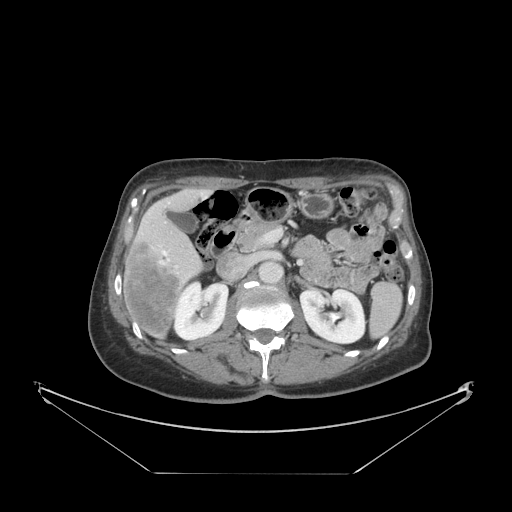
CT image
Spleen = box=[371, 283, 400, 337].